CT scan slice

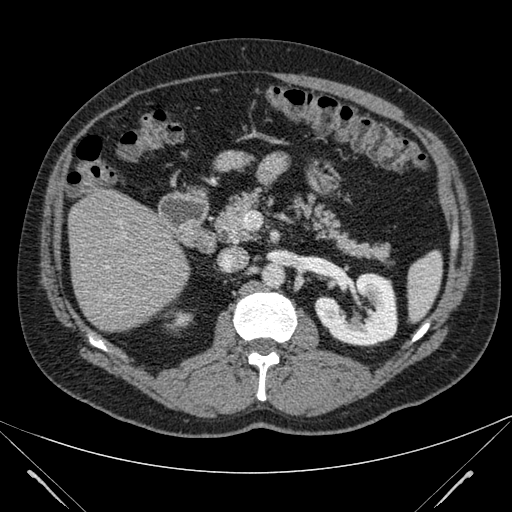
kidney: box(316, 274, 396, 344); box(177, 315, 188, 323) | liver: box(69, 189, 189, 331)